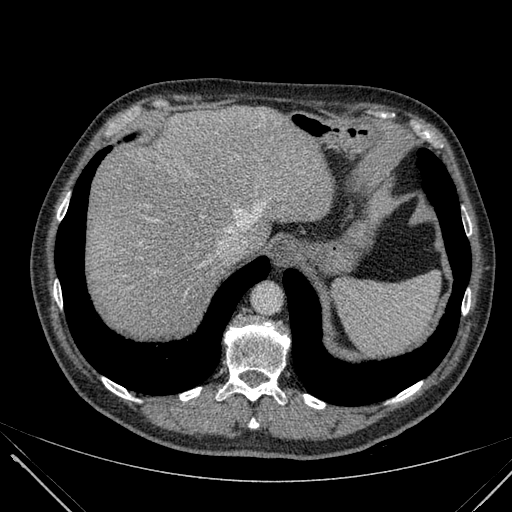 CT slice | 512x512
Liver: bounding box 86 105 328 339.